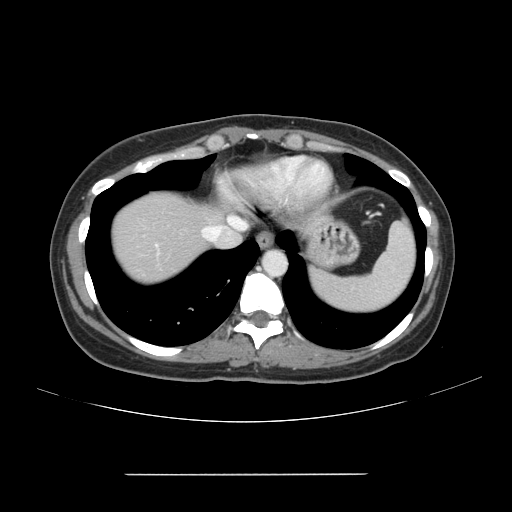

Liver. CT slice.
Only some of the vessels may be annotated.
The hepatic vessel appears at (203,230,211,237).